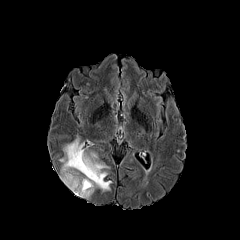
FLAIR magnetic resonance.
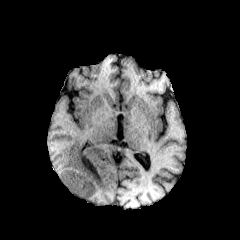
T1-weighted MRI.
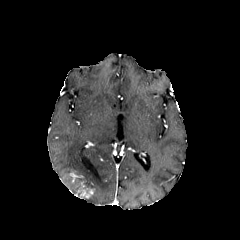
Post-contrast T1-weighted magnetic resonance.
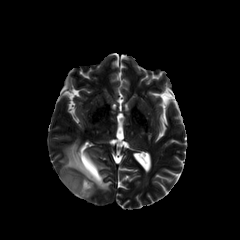
T2-weighted magnetic resonance of the same slice.
edema:
  - (left=59, top=137, right=111, bottom=193)
enhancing_tumor:
  - (left=76, top=180, right=94, bottom=197)